FLAIR MRI.
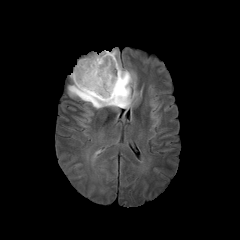
T1-weighted MRI.
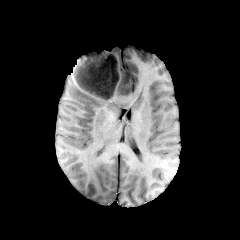
Post-contrast T1-weighted magnetic resonance.
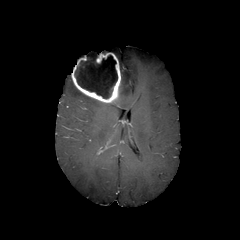
T2-weighted MR.
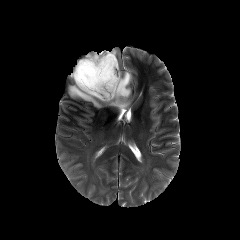
Head, 240x240 px
The non-enhancing tumor core lies within [x1=74, y1=54, x2=117, y2=98]. The enhancing tumor is located at [x1=71, y1=52, x2=120, y2=104]. The edema is bounded by [x1=68, y1=48, x2=138, y2=111].